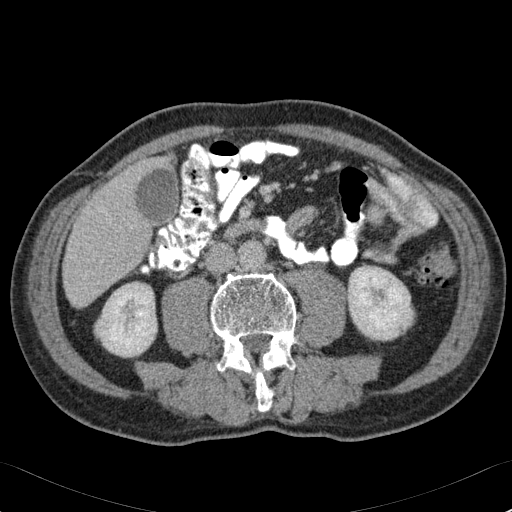
CT image
The liver is bounded by (64, 159, 151, 306). 2 kidney regions appear at (348, 266, 413, 339), (96, 282, 156, 356).